Slice 44 of 155. Brain.
FLAIR MR.
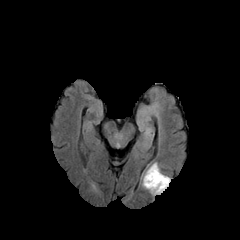
T1-weighted magnetic resonance.
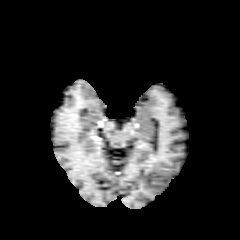
Post-contrast T1-weighted MRI.
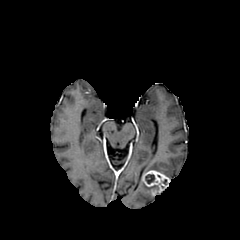
T2-weighted MR.
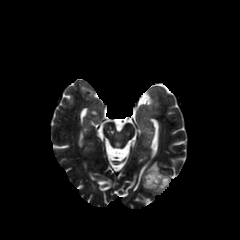
Edema: bounding box 140:161:160:196.
Non-enhancing tumor core: bounding box 145:174:154:183.
Enhancing tumor: bounding box 142:170:170:195.